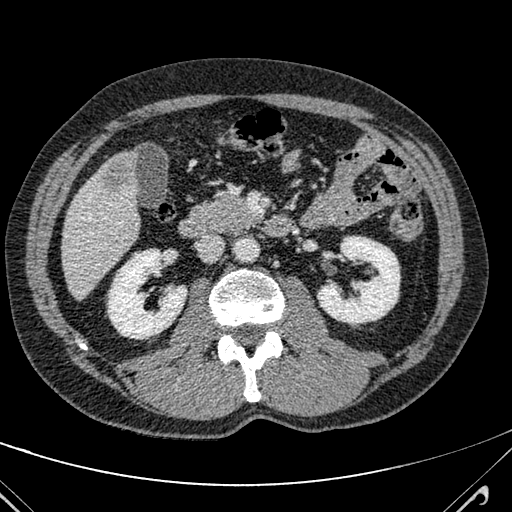

CT scan slice
focal liver lesion: (107, 162, 126, 188) | liver: (63, 153, 137, 298)